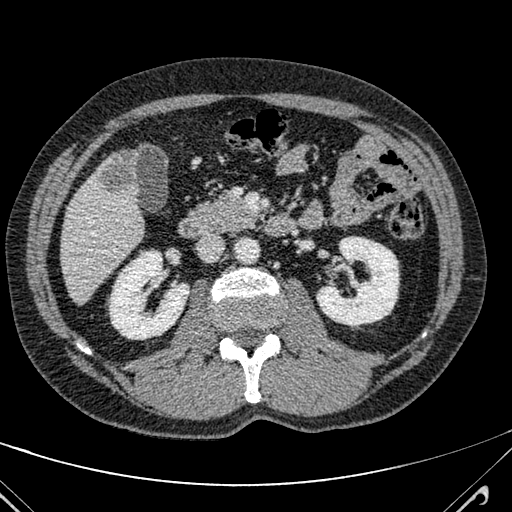

Computed tomography, Abdomen
Focal liver lesion = <box>102,150,138,191</box>.
Liver = <box>62,152,142,303</box>.